Liver; CT; Image width 396 mm 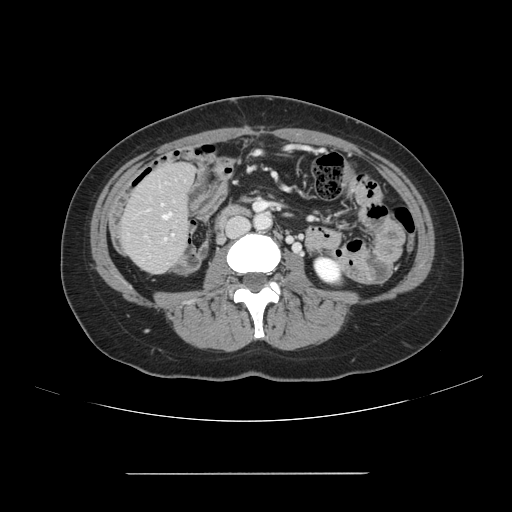

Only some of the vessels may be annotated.
hepatic vessel: bbox(163, 213, 170, 218); bbox(161, 204, 162, 205)